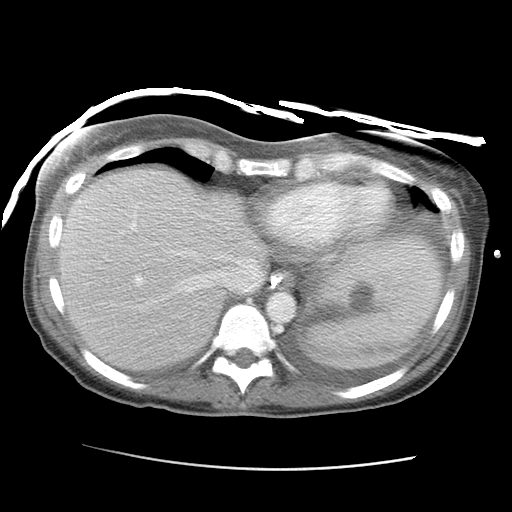 Image size 512x512, Computed tomography
The focal liver lesion appears at x1=348 y1=280 x2=375 y2=309. 2 liver regions appear at x1=315 y1=235 x2=437 y2=341, x1=57 y1=169 x2=265 y2=369.